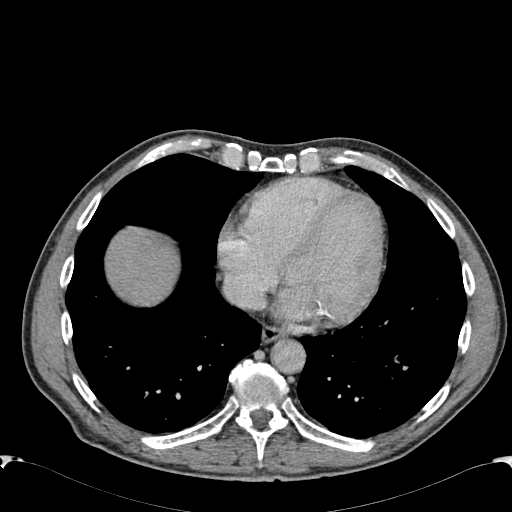 Computed tomography
<segmentation>
  <liver>region(107, 230, 178, 305)</liver>
</segmentation>